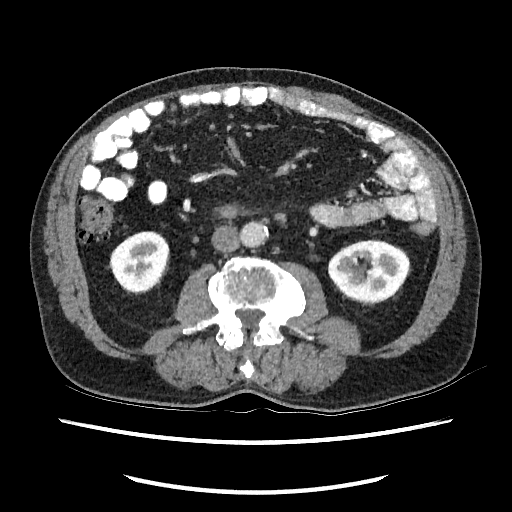
Abdomen; CT slice
Kidney at [110,231,168,293], [328,240,409,303].